Image size 240x240.
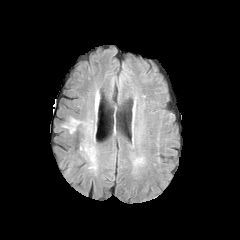
FLAIR MR.
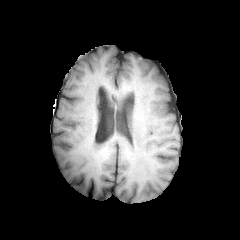
Same slice, T1-weighted MR.
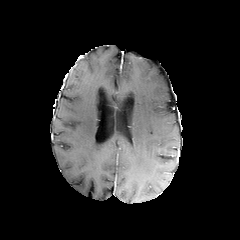
Post-contrast T1-weighted MR image.
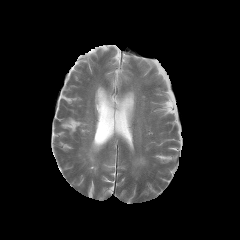
Same slice, T2-weighted MR.
{
  "edema": [
    "(133,156,145,167)"
  ]
}